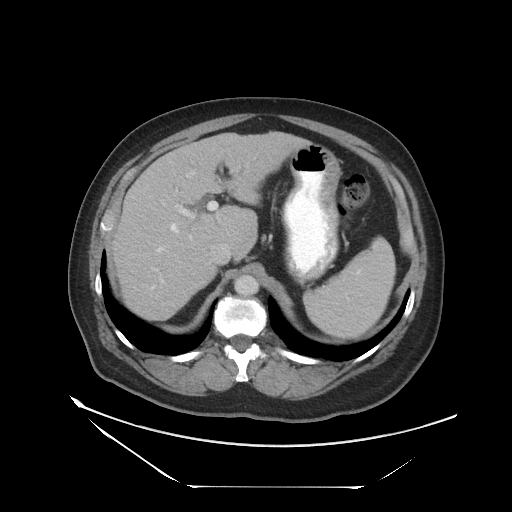
CT image; Liver
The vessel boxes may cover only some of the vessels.
Hepatic vessel = (169, 223, 178, 233), (187, 173, 193, 175), (175, 206, 194, 219).